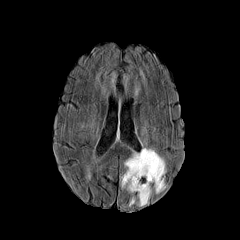
FLAIR magnetic resonance.
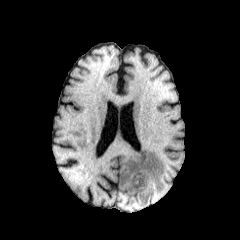
T1-weighted MR image.
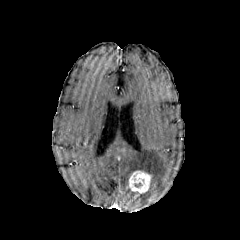
Post-contrast T1-weighted MRI of the same slice.
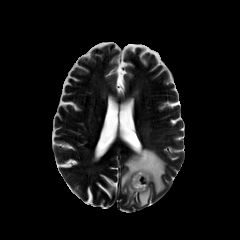
Same slice, T2-weighted MRI.
240x240.
2 edema regions appear at box=[127, 187, 150, 207]; box=[118, 148, 166, 194]. The enhancing tumor lies within box=[127, 170, 152, 194].